FLAIR magnetic resonance.
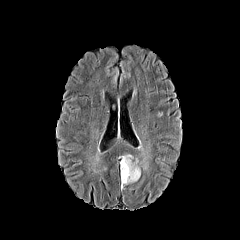
T1-weighted MR.
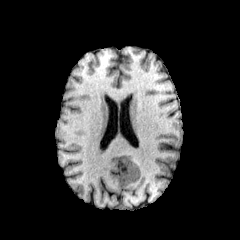
Post-contrast T1-weighted MR image.
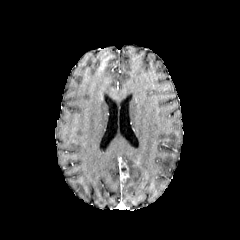
T2-weighted MR.
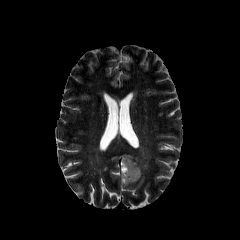
Brain
edema: (left=120, top=154, right=140, bottom=188) | enhancing tumor: (left=120, top=160, right=129, bottom=183)